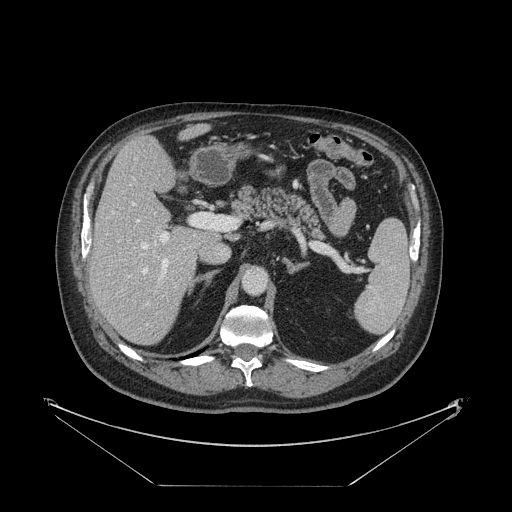 CT slice. Abdomen.

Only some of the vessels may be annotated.
5 hepatic vessel regions are located at (x1=118, y1=240, x2=119, y2=241), (x1=163, y1=258, x2=168, y2=268), (x1=161, y1=235, x2=166, y2=241), (x1=136, y1=219, x2=138, y2=221), (x1=131, y1=202, x2=133, y2=204).